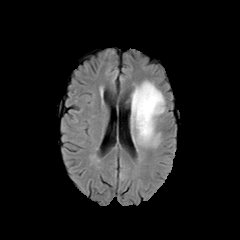
FLAIR MR.
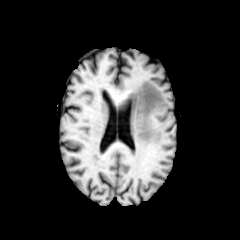
T1-weighted MR.
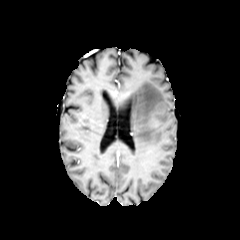
Post-contrast T1-weighted MR of the same slice.
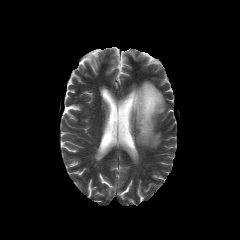
T2-weighted magnetic resonance.
Image size 240x240, Head
<segmentation>
  <edema>left=131, top=81, right=164, bottom=144</edema>
</segmentation>